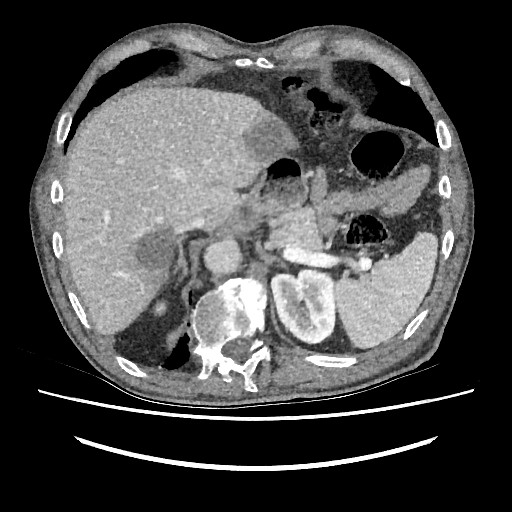

CT scan slice
Focal liver lesion at (left=129, top=225, right=174, bottom=289), (left=243, top=114, right=292, bottom=161).
Liver at (left=63, top=86, right=274, bottom=333), (left=284, top=123, right=298, bottom=152).
Kidney at (left=271, top=270, right=338, bottom=342).